FLAIR MR.
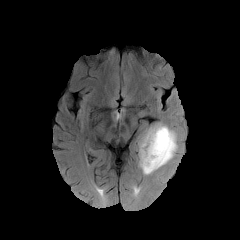
T1-weighted MR.
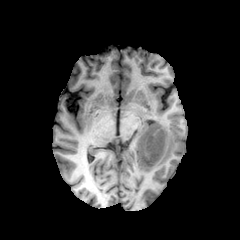
Post-contrast T1-weighted MR.
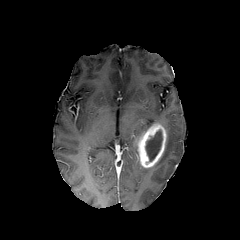
T2-weighted MRI.
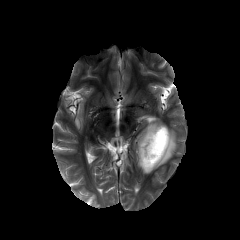
Brain
Segmented structures:
* non-enhancing tumor core: [145, 129, 162, 161]
* enhancing tumor: [135, 123, 166, 168]
* edema: [137, 122, 178, 175]